FLAIR magnetic resonance.
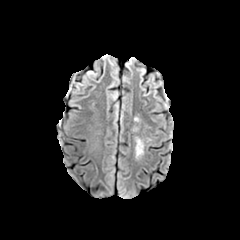
T1-weighted MR.
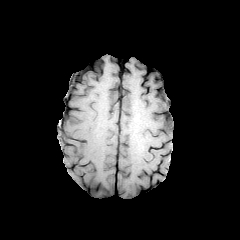
Post-contrast T1-weighted magnetic resonance.
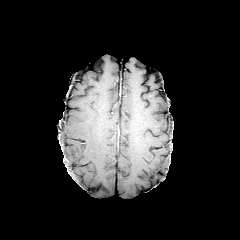
T2-weighted MRI.
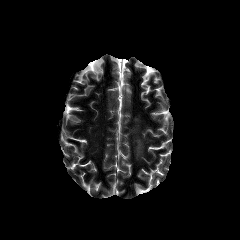
Head, 240x240 px
<segmentation>
  <edema>(left=136, top=139, right=143, bottom=155)</edema>
</segmentation>